FLAIR MRI.
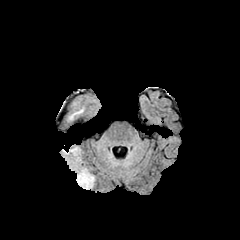
T1-weighted magnetic resonance.
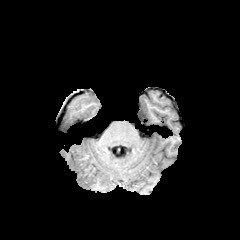
Post-contrast T1-weighted MR image.
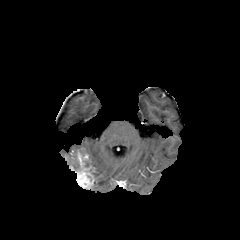
T2-weighted MR image.
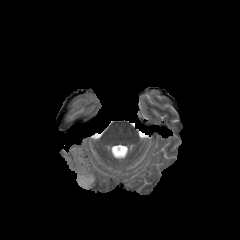
- enhancing tumor: (75,155,94,189)